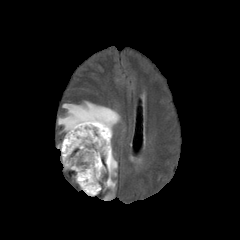
FLAIR MRI.
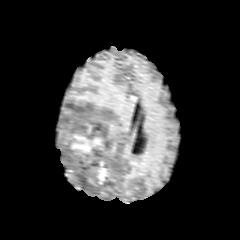
T1-weighted MR image.
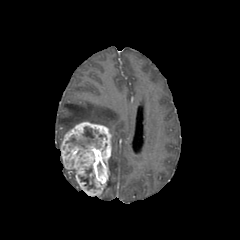
Post-contrast T1-weighted MR image.
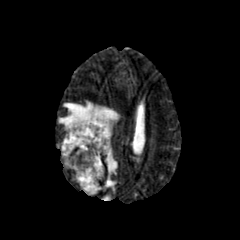
T2-weighted MRI.
240x240 px, Head
The enhancing tumor is located at 60 121 112 195. The non-enhancing tumor core appears at 71 128 94 146. 2 edema regions are bounded by 108 155 117 191, 58 101 119 135.